CT slice
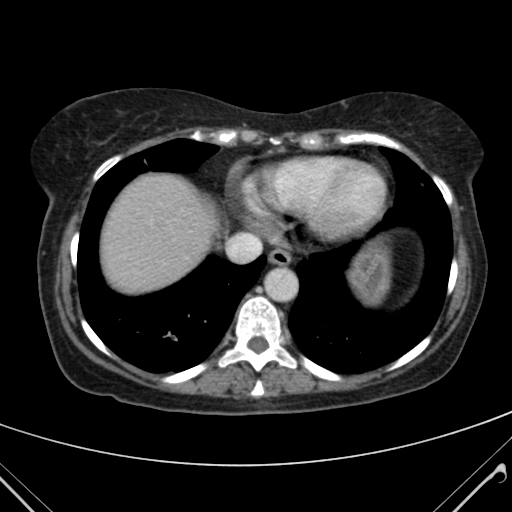 liver: [101,174,225,295]